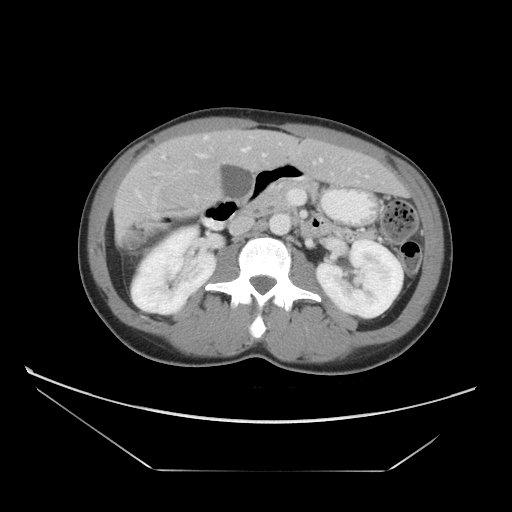
512x512. CT scan slice.
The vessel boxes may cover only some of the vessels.
hepatic_vessel:
  - (196, 153, 207, 157)
  - (240, 146, 250, 151)